CT scan slice | Slice 25/42 | Liver

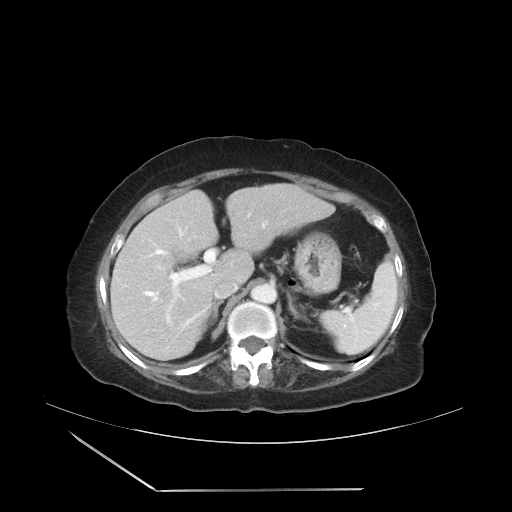
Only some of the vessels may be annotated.
hepatic_vessel:
  - 180, 307, 207, 331
  - 176, 224, 186, 237
  - 143, 291, 161, 301
  - 157, 265, 164, 269
  - 205, 251, 214, 260
  - 262, 221, 266, 226
  - 192, 235, 195, 237
  - 166, 266, 210, 329
  - 248, 214, 249, 216
  - 123, 284, 127, 286
  - 148, 238, 155, 245
  - 142, 246, 165, 257